38x53 px; MR image; Field of view 38 mm wide, 1.00 mm slice spacing 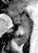

Anterior hippocampus: x1=9 y1=10 x2=29 y2=26.
Posterior hippocampus: x1=15 y1=27 x2=29 y2=46.